MRI slice 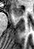 anterior hippocampus: <bbox>13, 7, 24, 16</bbox>